Abdomen, CT, Slice 383/841
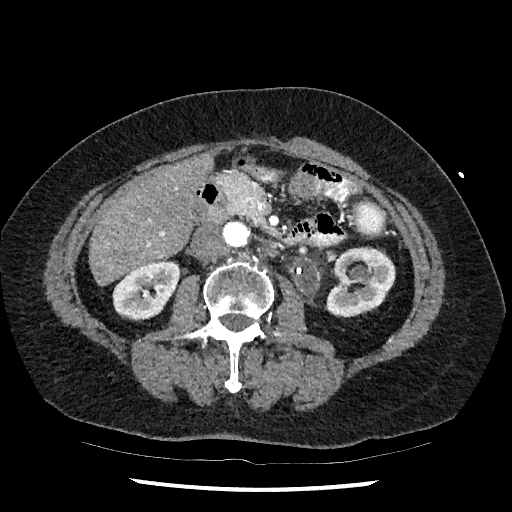

{
  "liver": [
    "(89,154,213,286)"
  ],
  "kidney": [
    "(327,248,394,316)",
    "(113,262,179,319)"
  ]
}